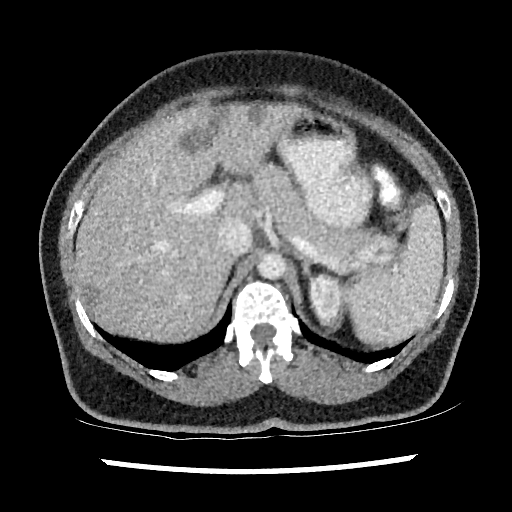
CT slice | 512x512
<segmentation>
  <liver>76,101,299,339</liver>
  <kidney>311,276,340,320; 350,297,359,307</kidney>
  <hepatic_lesion>212,107,229,122; 248,105,265,122; 82,284,97,307; 181,127,204,149</hepatic_lesion>
</segmentation>